FLAIR magnetic resonance.
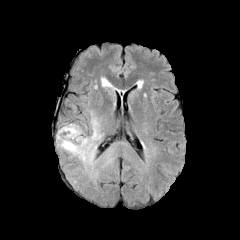
T1-weighted MR.
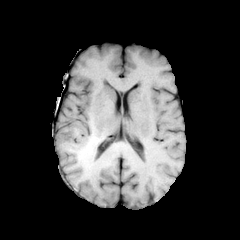
Post-contrast T1-weighted MR image.
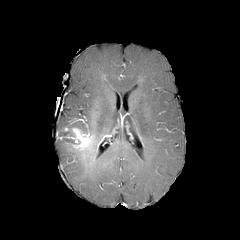
T2-weighted MR image.
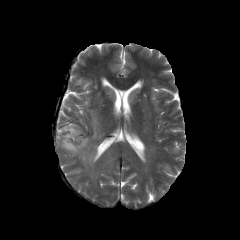
<segmentation>
  <enhancing_tumor>[66,127,89,149]</enhancing_tumor>
  <non-enhancing_tumor_core>[79,131,97,164], [56,123,79,147]</non-enhancing_tumor_core>
  <edema>[56,140,113,178], [73,111,103,145], [101,77,118,95]</edema>
</segmentation>